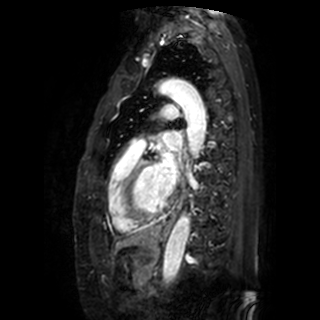

MRI

Segmented structures:
* left atrium: 158,147,175,190; 163,132,181,151